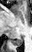
MRI slice; Medial temporal lobe
The posterior hippocampus is at [x1=12, y1=37, x2=23, y2=45].